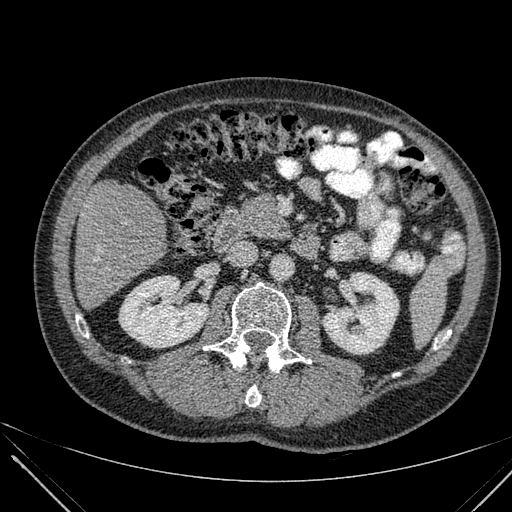

512x512 px. CT image.

2 kidney regions appear at 323 273 398 353, 119 276 208 347. The liver is bounded by 75 180 167 307.